Abdomen | Image size 512x512 | CT image
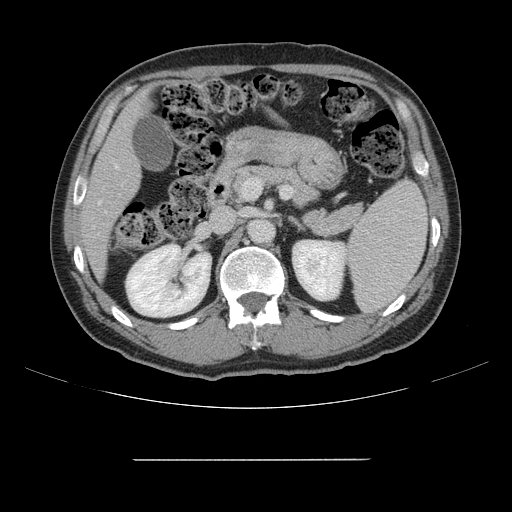

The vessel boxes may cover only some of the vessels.
2 hepatic vessel regions are located at (x1=116, y1=165, x2=117, y2=168), (x1=98, y1=200, x2=100, y2=203).